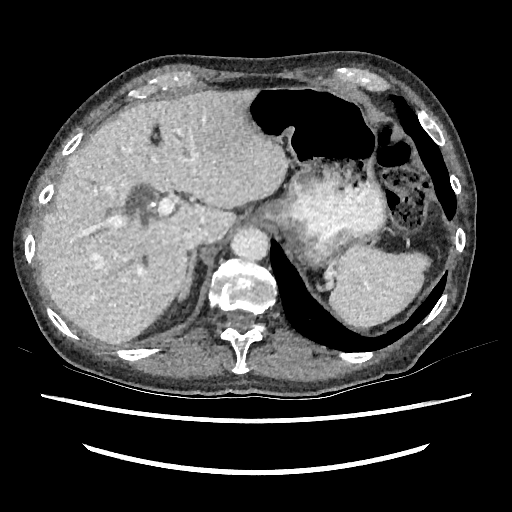

512x512 px | CT scan slice
Liver — (36,89,284,342).